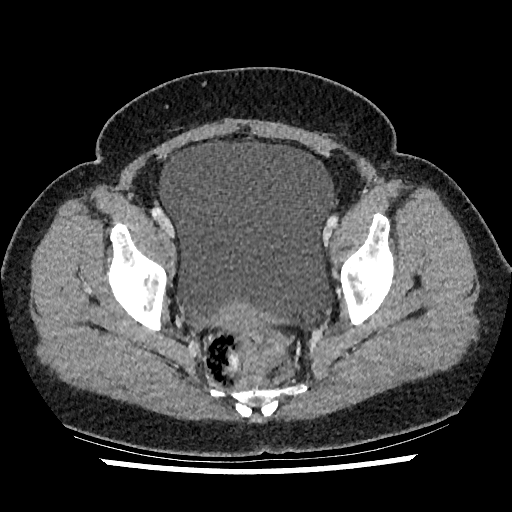 CT slice
The urinary bladder is at region(159, 141, 333, 325).